Image width 240 mm, Head
FLAIR magnetic resonance.
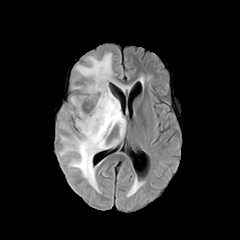
T1-weighted MR.
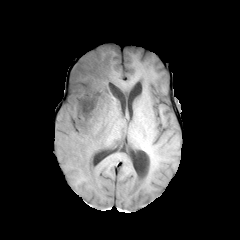
Post-contrast T1-weighted MR image.
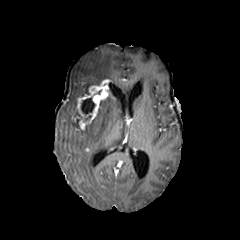
T2-weighted MR image.
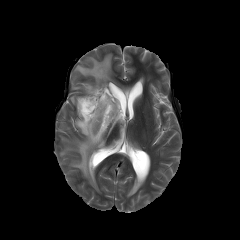
edema: bbox(60, 98, 126, 190); bbox(77, 53, 114, 95) | enhancing tumor: bbox(77, 79, 110, 129) | non-enhancing tumor core: bbox(80, 98, 94, 119); bbox(91, 92, 115, 123)